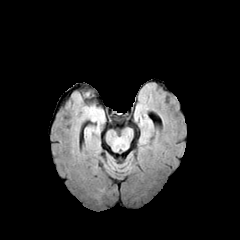
FLAIR magnetic resonance.
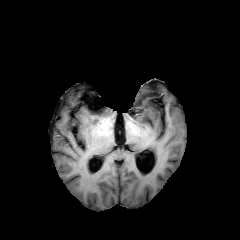
T1-weighted MR image of the same slice.
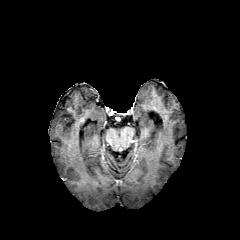
Post-contrast T1-weighted magnetic resonance.
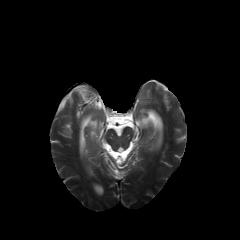
T2-weighted MR image.
Brain
The edema is bounded by {"x1": 139, "y1": 115, "x2": 154, "y2": 144}.